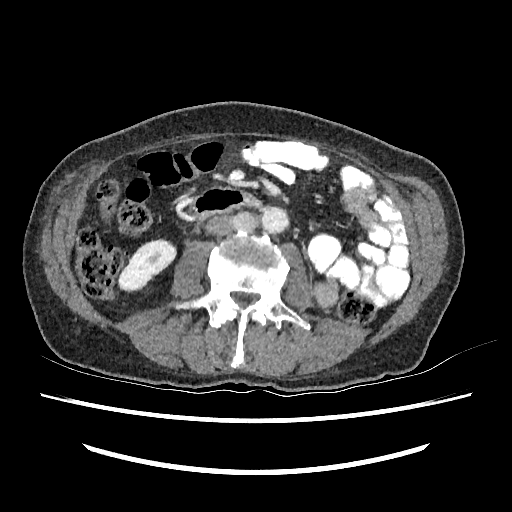
Computed tomography | 512x512
Annotated regions:
• kidney: l=119, t=241, r=175, b=289